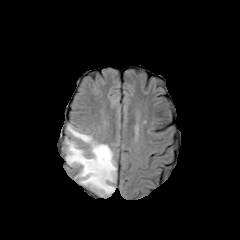
FLAIR MR.
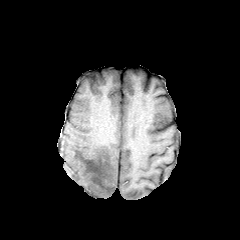
T1-weighted MR.
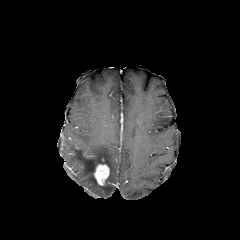
Same slice, post-contrast T1-weighted MR.
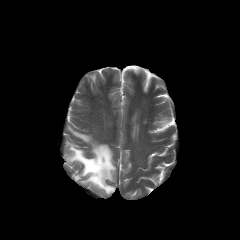
T2-weighted MR.
Head; 240x240
<segmentation>
  <non-enhancing_tumor_core>85 156 111 183, 100 180 111 191</non-enhancing_tumor_core>
  <edema>65 124 116 197</edema>
  <enhancing_tumor>93 164 109 185</enhancing_tumor>
</segmentation>